Slice index 114 | CT | Abdomen 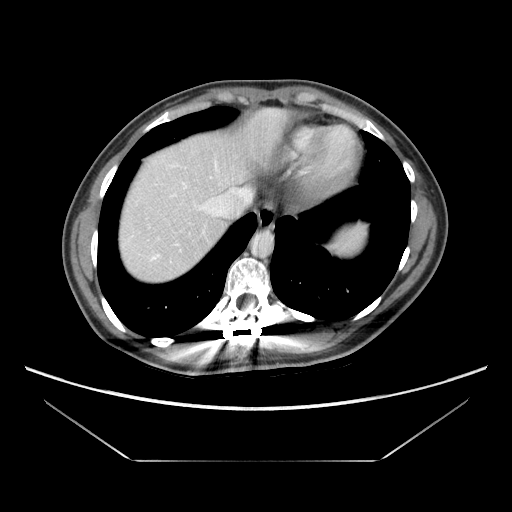
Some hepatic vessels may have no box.
Annotated regions:
* hepatic vessel: x1=214 y1=160 x2=219 y2=178, x1=182 y1=184 x2=186 y2=189, x1=193 y1=188 x2=251 y2=215